Field of view 240 mm wide, 1.00 mm slice spacing, Slice 100/155, Image size 240x240
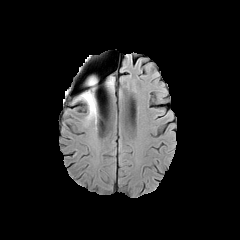
FLAIR MR image.
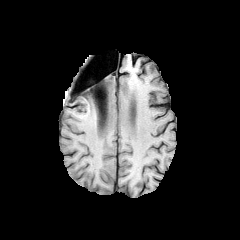
T1-weighted magnetic resonance.
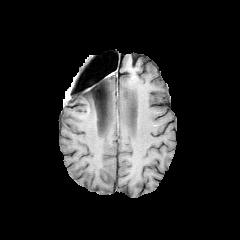
Post-contrast T1-weighted MR.
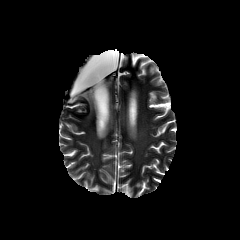
T2-weighted MRI.
Edema: left=74, top=77, right=99, bottom=122; left=107, top=79, right=114, bottom=92.